FLAIR MR image.
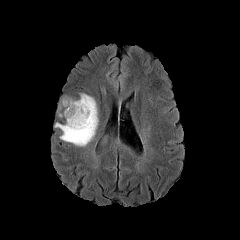
T1-weighted magnetic resonance.
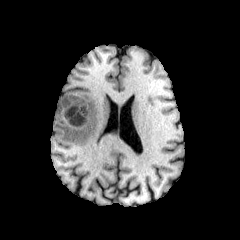
Post-contrast T1-weighted MR.
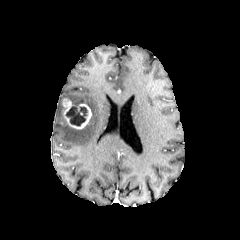
T2-weighted MR.
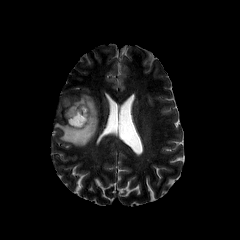
Non-enhancing tumor core: bounding box <bbox>65, 106, 87, 127</bbox>.
Enhancing tumor: bounding box <bbox>61, 97, 91, 129</bbox>.
Edema: bounding box <bbox>55, 93, 98, 146</bbox>.